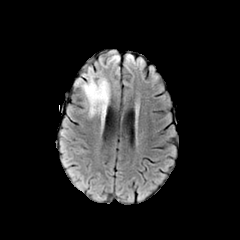
FLAIR MR image.
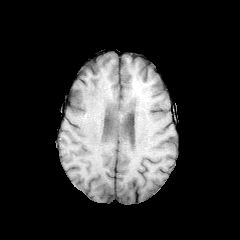
T1-weighted MRI.
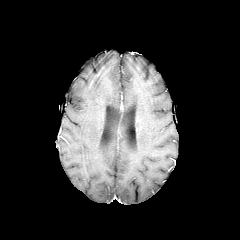
Post-contrast T1-weighted MRI.
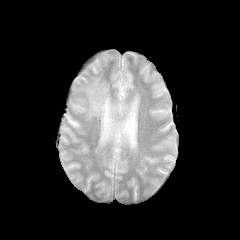
T2-weighted MR.
Head.
Edema at x1=75, y1=68, x2=111, y2=128.